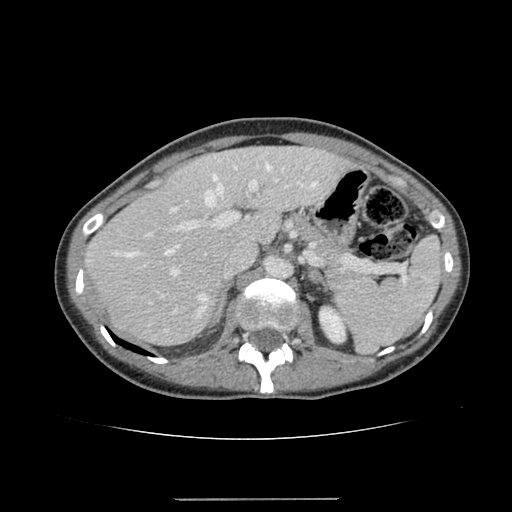
Computed tomography
The kidney is located at <box>320,308,344,341</box>. The liver appears at <box>85,146,354,345</box>.